Slice 49 of 155
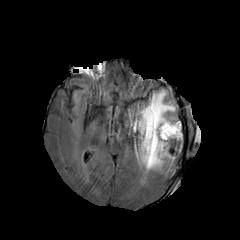
FLAIR MR.
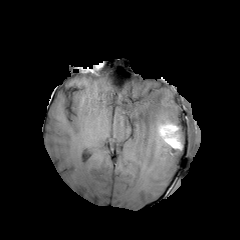
T1-weighted MR image.
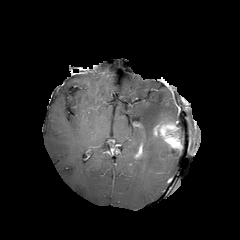
Post-contrast T1-weighted MR.
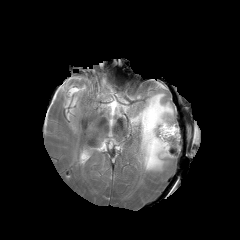
T2-weighted MRI.
enhancing_tumor:
  - 154, 122, 178, 147
edema:
  - 128, 89, 177, 171
non-enhancing_tumor_core:
  - 170, 128, 180, 148